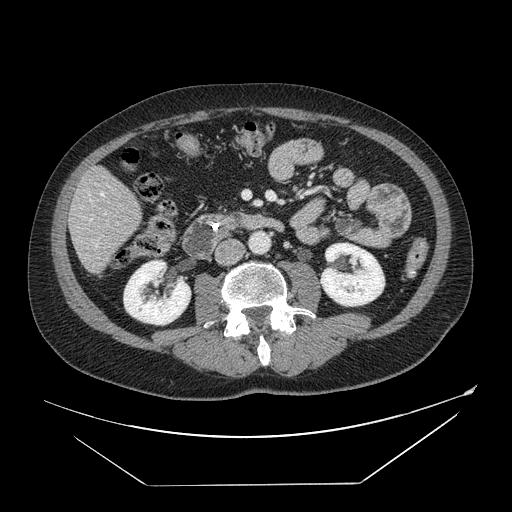
Computed tomography. pancreas:
  - l=220, t=217, r=233, b=227